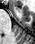

Magnetic resonance
anterior hippocampus: <box>16,7,19,10</box>